CT image | Slice 429/630
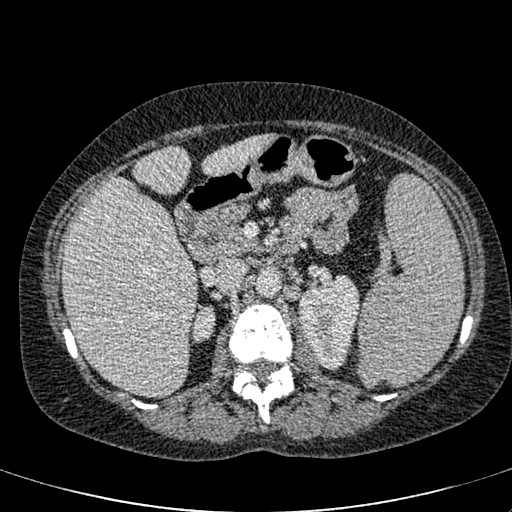

{"kidney": ["<bbox>193, 307, 214, 340</bbox>", "<bbox>299, 275, 358, 369</bbox>"], "liver": ["<bbox>133, 147, 188, 191</bbox>", "<bbox>203, 135, 274, 175</bbox>", "<bbox>64, 178, 196, 395</bbox>"]}